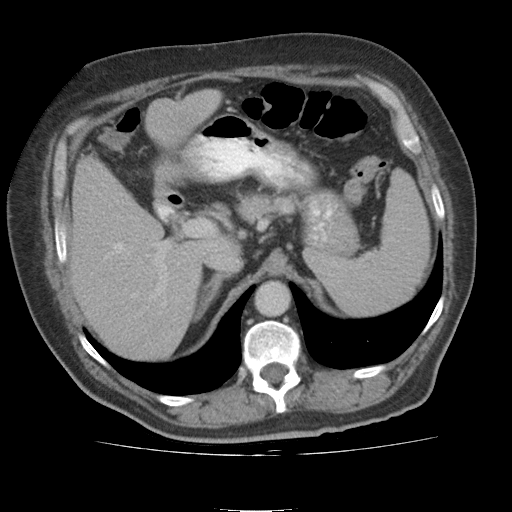

CT
Liver at 71:158:200:357, 148:93:220:148.